Head, Field of view 240 mm wide, 1.00 mm slice spacing
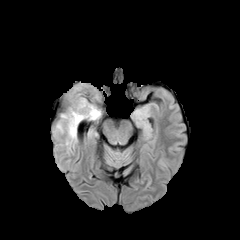
FLAIR MR.
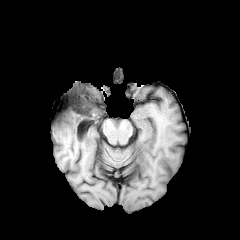
T1-weighted MRI of the same slice.
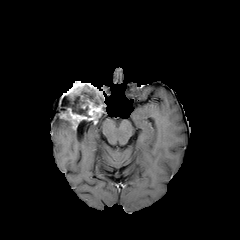
Same slice, post-contrast T1-weighted MR.
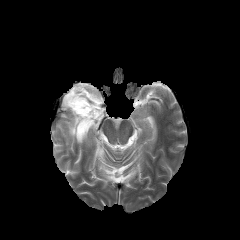
T2-weighted MRI.
2 non-enhancing tumor core regions are located at x1=64, y1=95, x2=88, y2=115; x1=81, y1=88, x2=102, y2=105. The enhancing tumor is located at x1=62, y1=83, x2=102, y2=129. The edema is at x1=55, y1=118, x2=93, y2=145.